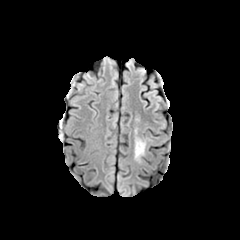
FLAIR magnetic resonance.
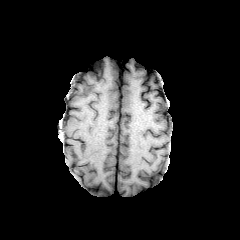
T1-weighted MR.
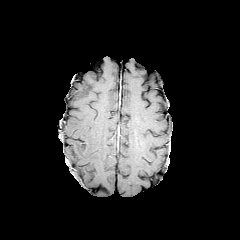
Post-contrast T1-weighted MR of the same slice.
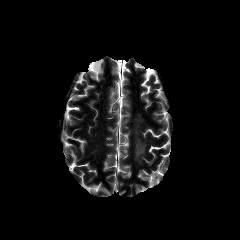
Same slice, T2-weighted MRI.
Head
The edema is at 134, 138, 145, 160.